CT image. Slice 78/111. 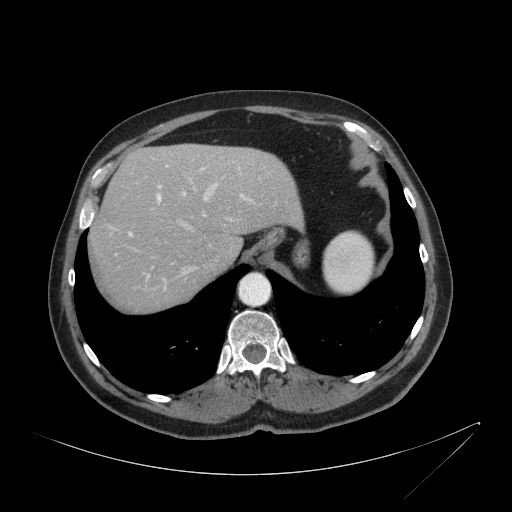
liver: l=90, t=144, r=303, b=310